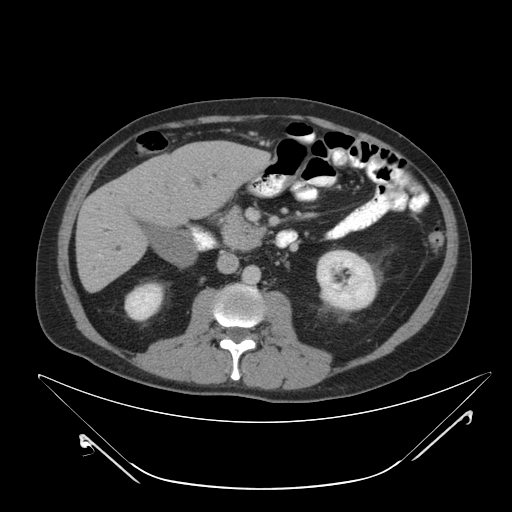
512x512 | CT slice
Pancreatic tumor: box=[223, 225, 258, 248].
Pancreas: box=[222, 206, 264, 250].